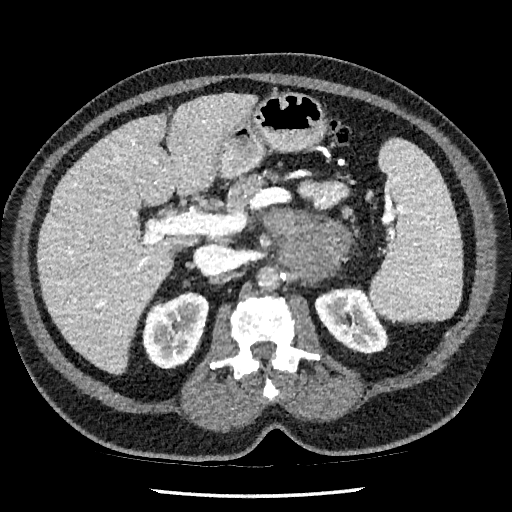
CT; Liver

{
  "liver": [
    "l=39, t=94, r=255, b=372"
  ],
  "kidney": [
    "l=144, t=293, r=208, b=367",
    "l=315, t=289, r=386, b=352"
  ]
}